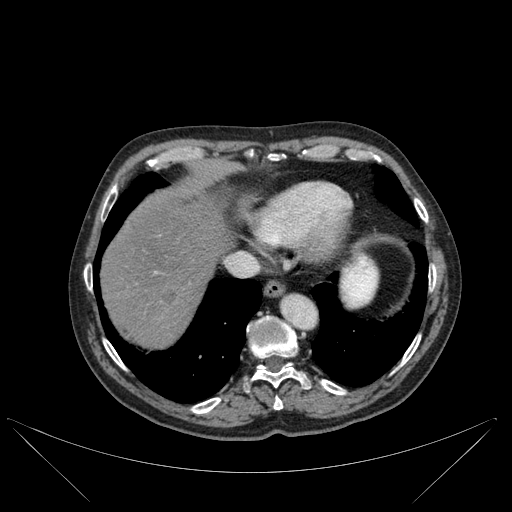

CT. Image size 512x512.
bone:
  - 242:375:249:392
  - 274:397:282:409
  - 267:155:284:160
  - 252:363:307:387
  - 321:380:344:394
  - 146:161:155:168
  - 103:339:124:368
  - 414:199:427:221
  - 428:267:436:289
  - 84:270:92:289
  - 400:335:420:365
  - 105:185:116:205
  - 191:398:220:413
  - 247:316:296:358
hepatic_lesion:
  - 160:289:177:304
liver:
  - 101:195:249:349
lung:
  - 373:166:418:226
  - 93:172:261:402
  - 312:243:427:385